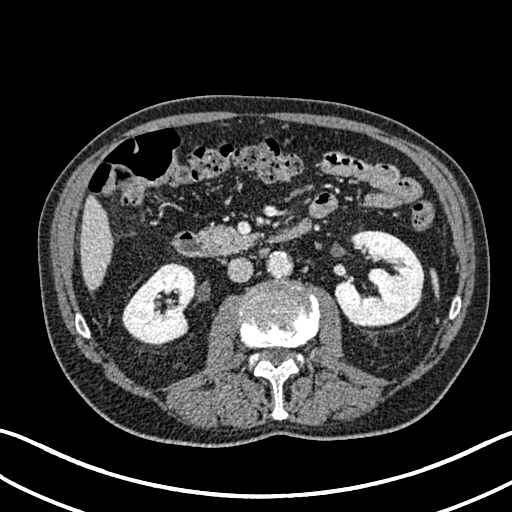

CT image
kidney: [x1=335, y1=231, x2=423, y2=325], [x1=123, y1=264, x2=194, y2=343] | liver: [x1=80, y1=198, x2=113, y2=289]